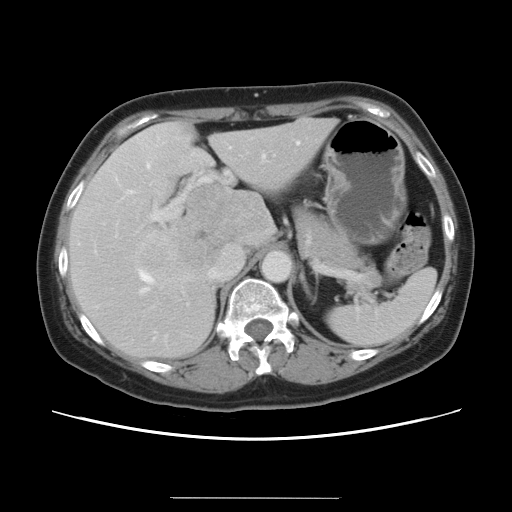
CT scan slice. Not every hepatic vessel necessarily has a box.
Findings:
* hepatic vessel (top 15 of 17): bbox=[141, 288, 147, 292]; bbox=[127, 191, 133, 193]; bbox=[147, 164, 148, 167]; bbox=[188, 185, 191, 187]; bbox=[262, 155, 264, 162]; bbox=[174, 200, 176, 201]; bbox=[175, 210, 179, 212]; bbox=[151, 208, 165, 222]; bbox=[154, 332, 156, 335]; bbox=[209, 270, 214, 277]; bbox=[154, 337, 155, 339]; bbox=[297, 142, 298, 144]; bbox=[165, 335, 166, 341]; bbox=[199, 177, 210, 182]; bbox=[139, 271, 151, 283]
* liver tumor: bbox=[176, 186, 266, 262]